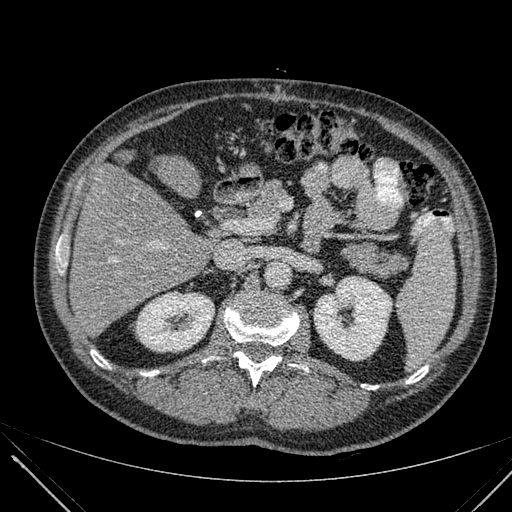
CT slice

kidney:
  - [314,277,391,359]
  - [137,292,213,351]
liver:
  - [70,150,218,330]
  - [148,154,201,197]